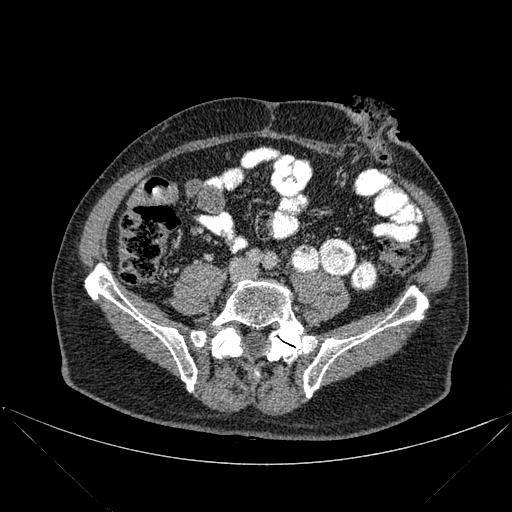

CT scan slice | Image size 512x512

Annotated regions:
• bone: [x1=85, y1=264, x2=197, y2=391], [x1=191, y1=280, x2=316, y2=362], [x1=303, y1=286, x2=427, y2=397]